FLAIR magnetic resonance.
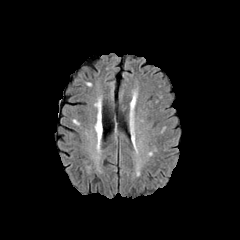
T1-weighted MR.
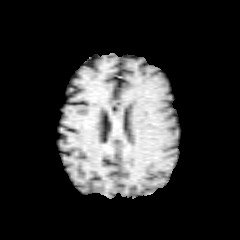
Post-contrast T1-weighted MR.
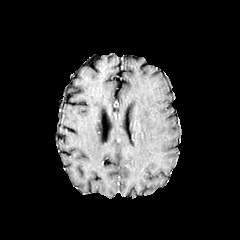
T2-weighted magnetic resonance.
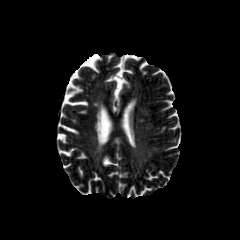
edema:
  - <bbox>130, 97, 135, 113</bbox>